FLAIR MR.
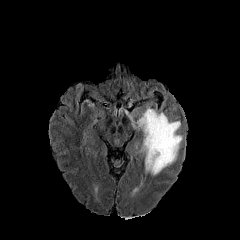
T1-weighted MR.
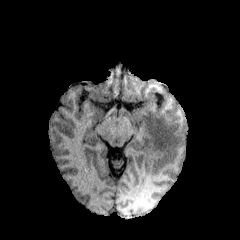
Post-contrast T1-weighted MR image.
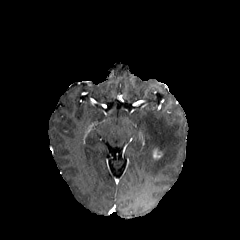
T2-weighted MRI.
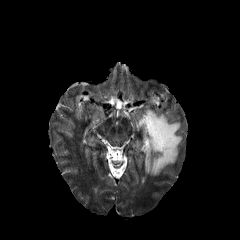
240x240 px
{
  "enhancing_tumor": [
    "box=[151, 148, 163, 159]"
  ],
  "edema": [
    "box=[132, 108, 182, 176]"
  ]
}